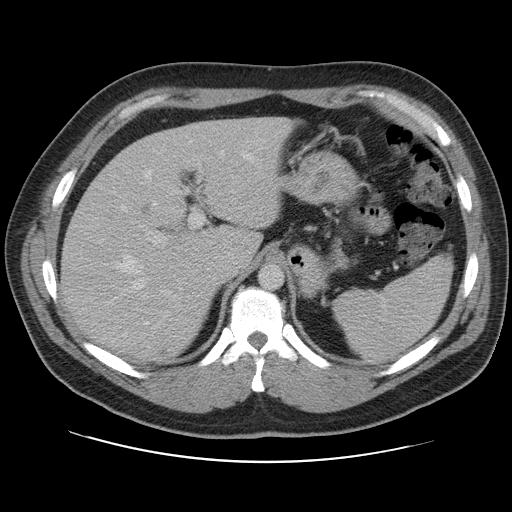

Abdomen. CT.
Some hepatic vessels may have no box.
The top 15 hepatic vessel regions (of 21) are located at l=188, t=208, r=205, b=228; l=196, t=189, r=198, b=191; l=122, t=249, r=126, b=252; l=199, t=170, r=201, b=172; l=221, t=226, r=226, b=231; l=133, t=279, r=142, b=288; l=146, t=230, r=165, b=244; l=145, t=321, r=148, b=324; l=184, t=188, r=188, b=193; l=206, t=187, r=209, b=189; l=268, t=212, r=272, b=213; l=117, t=254, r=139, b=272; l=271, t=205, r=275, b=206; l=235, t=216, r=238, b=219; l=197, t=180, r=199, b=182.